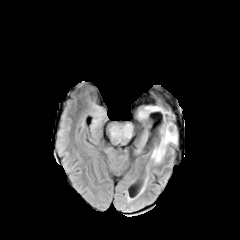
FLAIR MR.
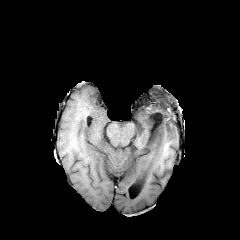
T1-weighted magnetic resonance.
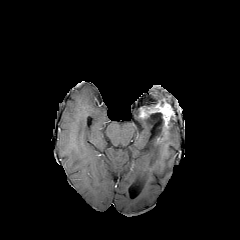
Post-contrast T1-weighted MR.
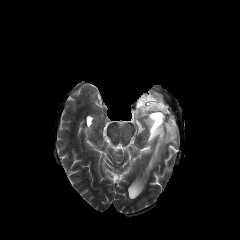
T2-weighted MR.
Image size 240x240
<segmentation>
  <edema>x1=124, y1=128, x2=131, y2=138; x1=151, y1=125, x2=177, y2=165</edema>
  <non-enhancing_tumor_core>x1=149, y1=112, x2=174, y2=143</non-enhancing_tumor_core>
  <enhancing_tumor>x1=139, y1=100, x2=173, y2=134</enhancing_tumor>
</segmentation>